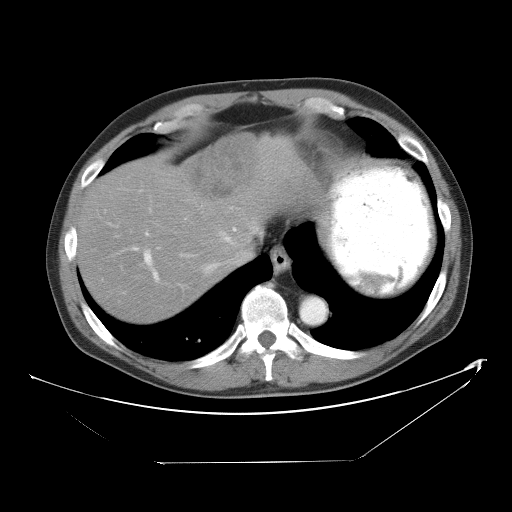
Liver | 512x512 | CT slice

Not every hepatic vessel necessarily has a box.
Hepatic vessel — [205,263,219,271], [131,247,137,250], [231,239,231,242], [223,237,224,239], [220,232,223,234], [148,265,151,266], [144,249,149,259], [145,232,147,233], [152,269,155,275], [149,209,151,211], [145,261,146,263].
Liver tumor — [190,135,252,199].